FLAIR magnetic resonance.
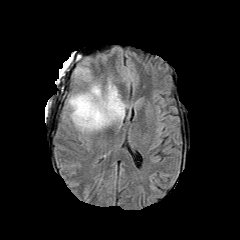
T1-weighted MRI.
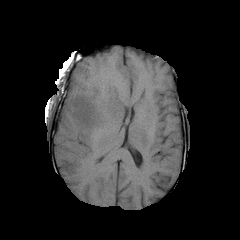
Post-contrast T1-weighted MR image.
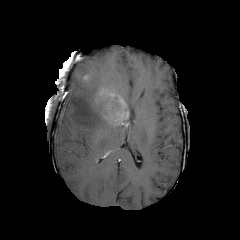
T2-weighted MR image.
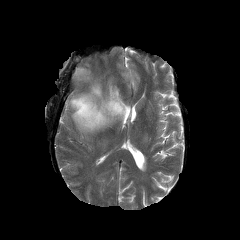
Brain
Annotated regions:
- edema: box(74, 66, 89, 75); box(67, 84, 110, 132); box(107, 81, 118, 94)
- enhancing tumor: box(91, 89, 129, 123)